CT image

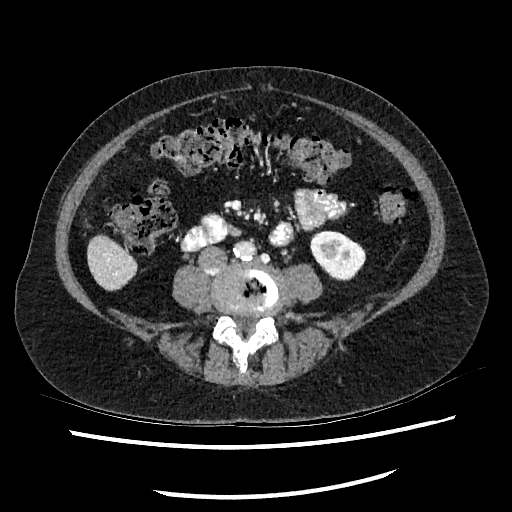

kidney:
  - l=311, t=232, r=364, b=278
liver:
  - l=88, t=237, r=136, b=289